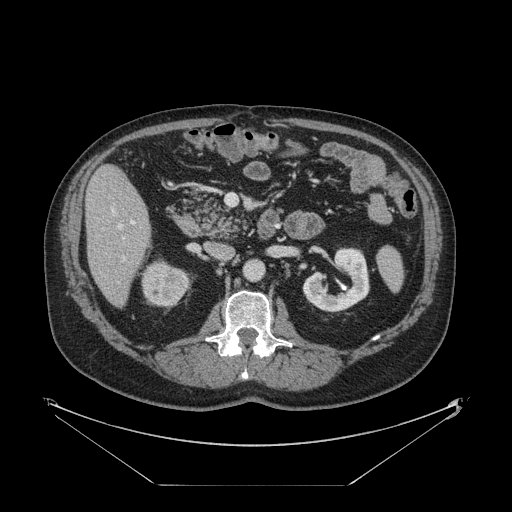 CT
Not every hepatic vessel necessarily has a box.
hepatic_vessel:
  - 122, 256, 123, 260
  - 130, 221, 132, 223